240x240 px; Slice index 68; Brain
FLAIR MR.
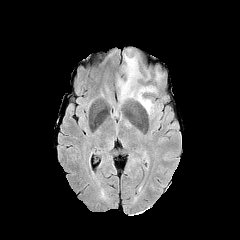
T1-weighted MR.
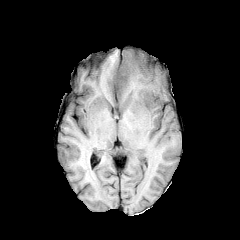
Post-contrast T1-weighted magnetic resonance.
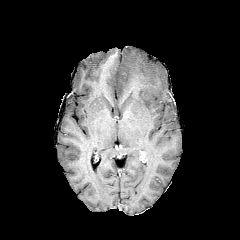
T2-weighted MR.
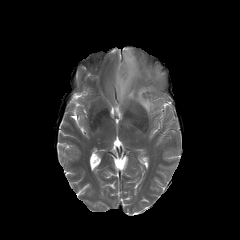
Annotated regions:
- edema: box(117, 50, 156, 117)